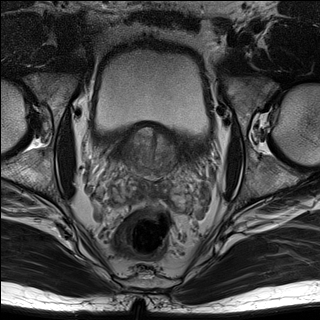
T2-weighted MRI.
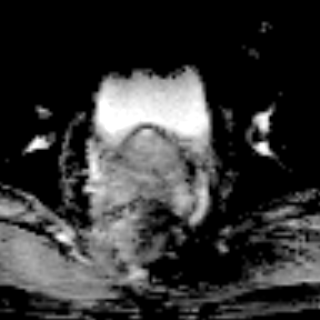
Same slice, ADC MR.
Pelvis
Prostate transition zone: region(120, 129, 180, 178).